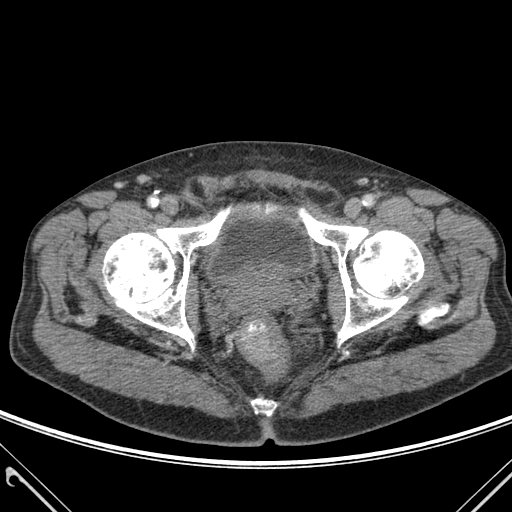
CT image
4 bone regions appear at {"x1": 299, "y1": 209, "x2": 423, "y2": 343}, {"x1": 103, "y1": 208, "x2": 229, "y2": 348}, {"x1": 420, "y1": 304, "x2": 448, "y2": 323}, {"x1": 251, "y1": 399, "x2": 276, "y2": 415}.